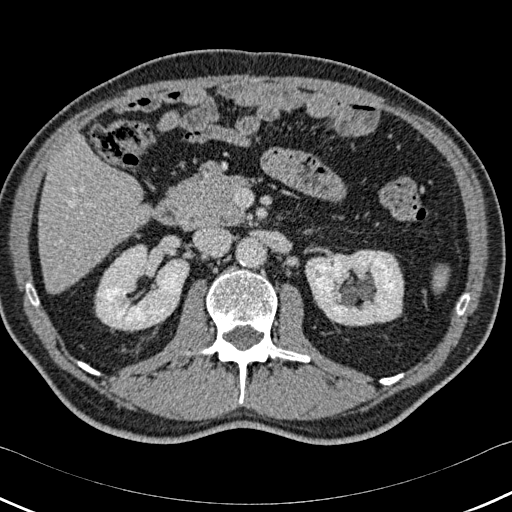 CT scan slice.
Liver at region(39, 135, 149, 292).
Kidney at region(306, 251, 402, 325); region(96, 245, 188, 329).
Bone at region(199, 270, 309, 403); region(78, 362, 99, 374); region(457, 294, 469, 314); region(380, 374, 402, 384); region(26, 284, 38, 305).